Image size 512x512. CT image. 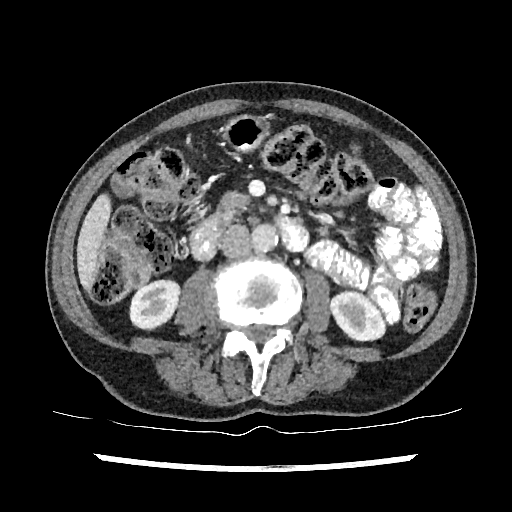
Segmented structures:
- kidney: left=131, top=281, right=178, bottom=327; left=331, top=293, right=384, bottom=339
- liver: left=78, top=195, right=109, bottom=284